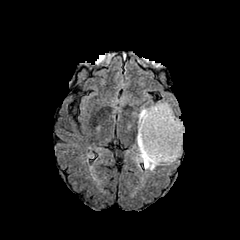
FLAIR MRI.
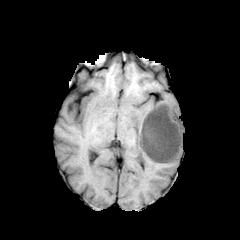
T1-weighted magnetic resonance of the same slice.
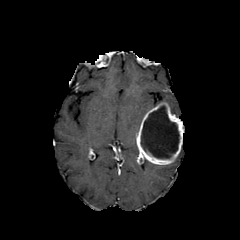
Post-contrast T1-weighted MRI.
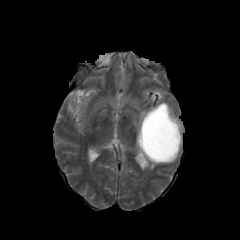
T2-weighted MR image of the same slice.
Enhancing tumor: bounding box 136,102,184,164.
Edema: bounding box 143,160,160,171; 132,104,154,127.
Non-enhancing tumor core: bounding box 141,106,178,157.